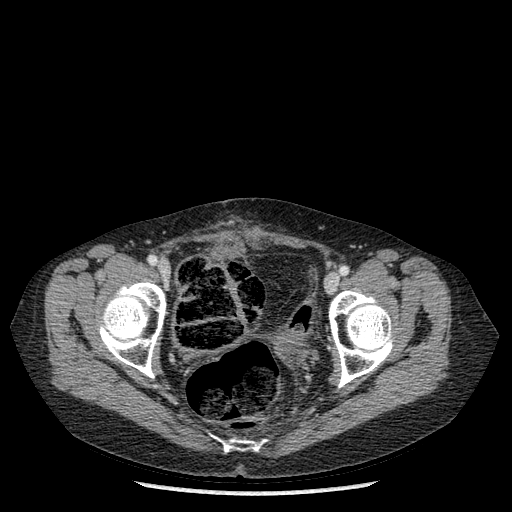
Image size 512x512, Computed tomography

Bone = x1=221, y1=438, x2=261, y2=452; x1=329, y1=289, x2=394, y2=387; x1=97, y1=279, x2=166, y2=378.